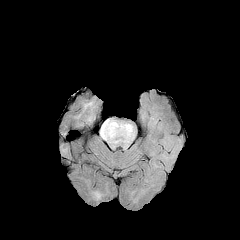
FLAIR MRI.
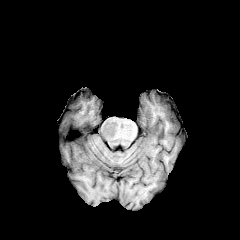
T1-weighted magnetic resonance.
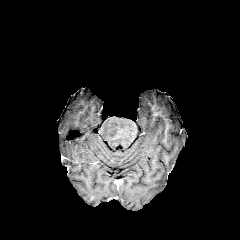
Post-contrast T1-weighted magnetic resonance.
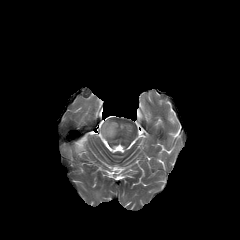
T2-weighted MR image.
Head.
Annotated regions:
• edema: box(101, 122, 115, 139)